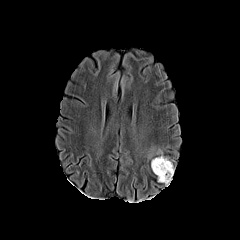
FLAIR magnetic resonance.
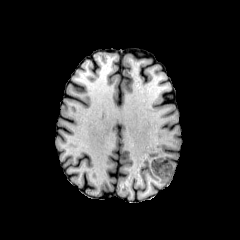
T1-weighted magnetic resonance.
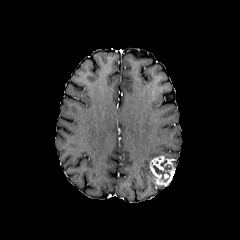
Same slice, post-contrast T1-weighted magnetic resonance.
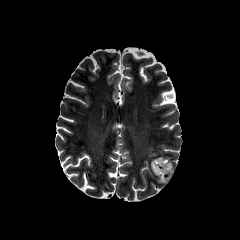
T2-weighted magnetic resonance.
Head.
Edema — (144,145,164,161).
Non-enhancing tumor core — (153,159,172,182).
Enhancing tumor — (150,156,174,186).